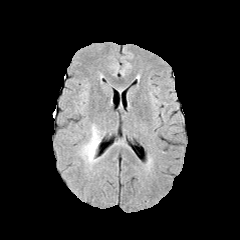
FLAIR MR image.
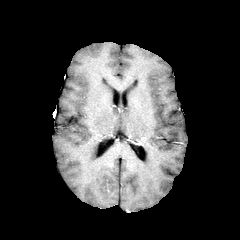
T1-weighted MRI.
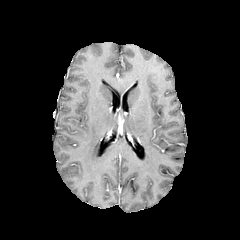
Post-contrast T1-weighted MR image.
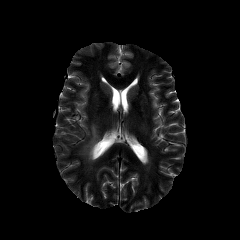
T2-weighted magnetic resonance.
Image size 240x240. Brain.
The edema is located at rect(79, 124, 102, 166).